FLAIR MR image.
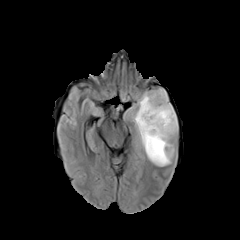
T1-weighted MR image.
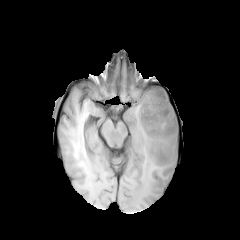
Post-contrast T1-weighted MR.
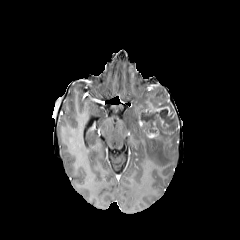
T2-weighted MRI.
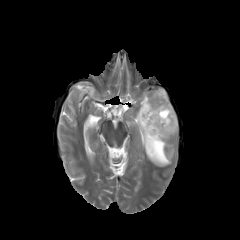
Head
Enhancing tumor: bounding box 149:104:171:114.
Non-enhancing tumor core: bounding box 138:86:177:139.
Edema: bounding box 129:91:178:166.